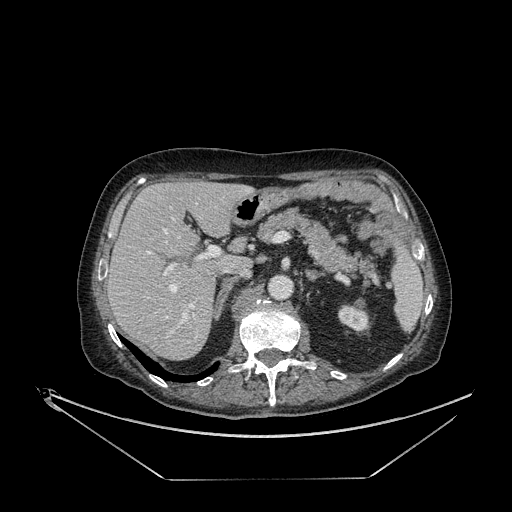

CT image
Liver = (left=108, top=182, right=253, bottom=359), (left=226, top=242, right=243, bottom=258).
Kidney = (left=338, top=305, right=368, bottom=330).